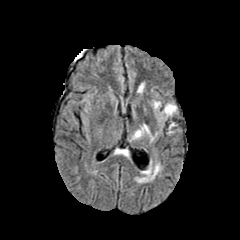
FLAIR MR.
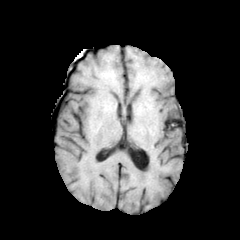
T1-weighted MR image of the same slice.
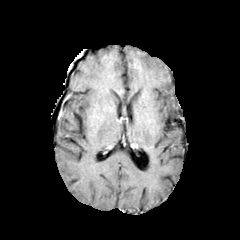
Post-contrast T1-weighted magnetic resonance.
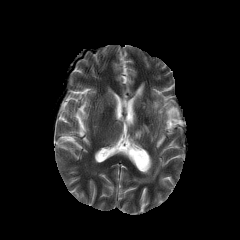
T2-weighted magnetic resonance.
Segmented structures:
• edema: left=134, top=124, right=148, bottom=139; left=167, top=124, right=176, bottom=133; left=137, top=83, right=144, bottom=93; left=151, top=98, right=177, bottom=120; left=147, top=165, right=160, bottom=176